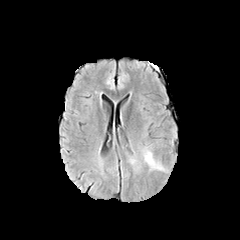
FLAIR MR.
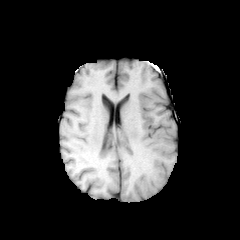
T1-weighted magnetic resonance of the same slice.
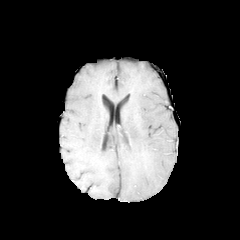
Post-contrast T1-weighted MR.
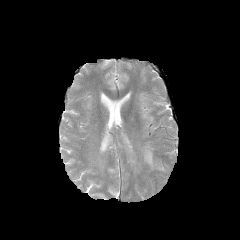
T2-weighted MR.
Edema: bounding box [139, 144, 168, 172].